512x512 px, CT slice, Field of view 432 mm wide, 1.50 mm slice spacing

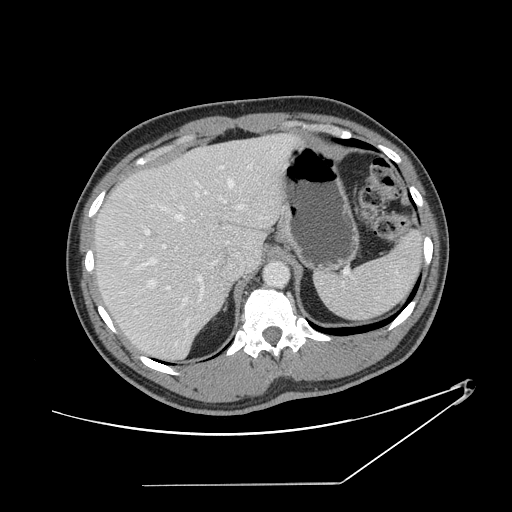
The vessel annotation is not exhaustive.
[15/25] hepatic vessel: 219,197,225,202; 120,242,123,245; 185,319,188,325; 138,257,157,268; 248,166,251,168; 175,214,183,221; 180,207,183,209; 148,280,155,287; 195,180,200,187; 161,207,168,211; 183,297,187,301; 145,230,149,233; 198,275,203,299; 237,204,244,208; 228,180,233,187